FLAIR MR.
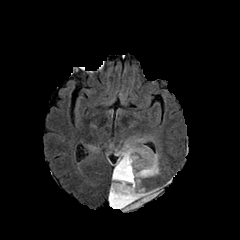
T1-weighted MR.
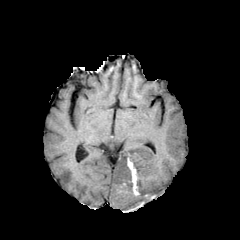
Post-contrast T1-weighted MRI.
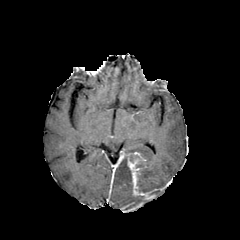
T2-weighted MRI.
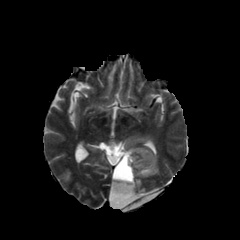
240x240 px | Head
Edema at (122,140,159,191), (108,178,131,208).
Non-enhancing tumor core at (106,146,123,158), (119,190,144,210), (113,148,161,199).
Enhancing tumor at (133,192,153,199), (128,160,138,191), (112,150,125,181).